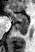
MRI slice

• posterior hippocampus: (13, 21, 27, 34)
• anterior hippocampus: (7, 7, 27, 21)